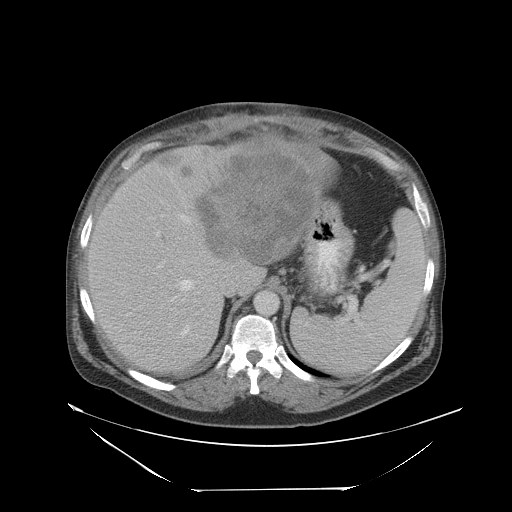
CT scan slice; Liver

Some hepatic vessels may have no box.
hepatic vessel: (163,260,165,262), (181,325,188,334), (177,279,194,290), (182,260,183,262), (178,214,190,223) | liver tumor: (158,154,183,166), (194,147,314,261), (180,163,195,179)